FLAIR magnetic resonance.
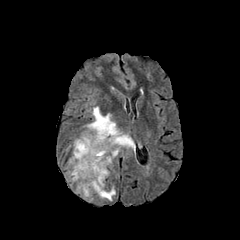
T1-weighted MRI.
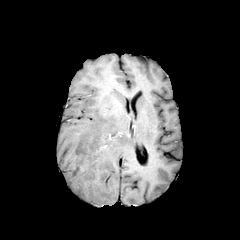
Post-contrast T1-weighted MR image.
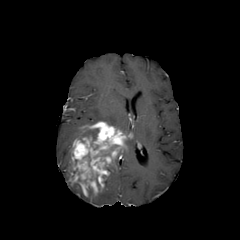
T2-weighted MR image.
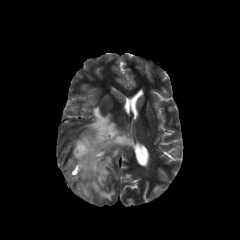
240x240 px | Head
<segmentation>
  <non-enhancing_tumor_core>(left=82, top=128, right=98, bottom=140)</non-enhancing_tumor_core>
  <enhancing_tumor>(left=69, top=121, right=129, bottom=196)</enhancing_tumor>
  <edema>(left=126, top=136, right=135, bottom=155), (left=67, top=158, right=71, bottom=178), (left=87, top=106, right=118, bottom=127), (left=96, top=185, right=115, bottom=201), (left=75, top=183, right=92, bottom=199)</edema>
</segmentation>